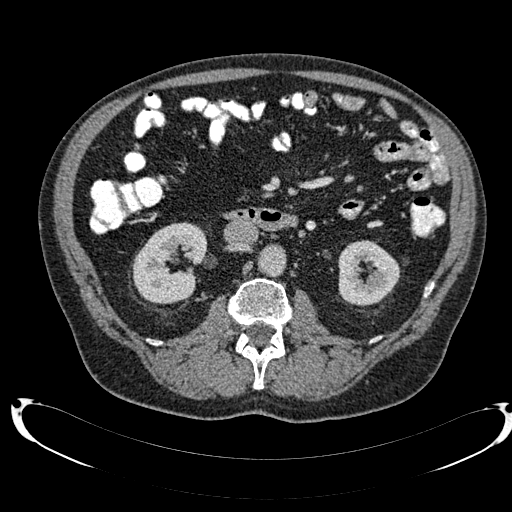

512x512 px. CT. Abdomen.
<segmentation>
  <kidney>338 240 399 305, 133 222 206 303</kidney>
</segmentation>